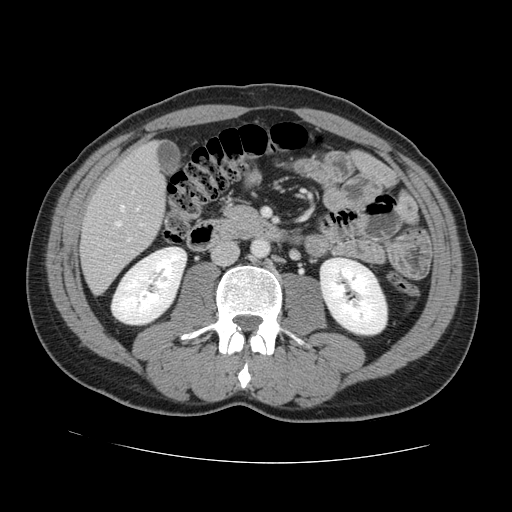 CT scan slice
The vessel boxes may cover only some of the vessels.
Segmented structures:
• hepatic vessel: (116,222,120,225), (131,192,133,193), (127,239,129,240), (109,265,112,269), (135,206,140,210), (139,223,145,225), (120,205,123,209)